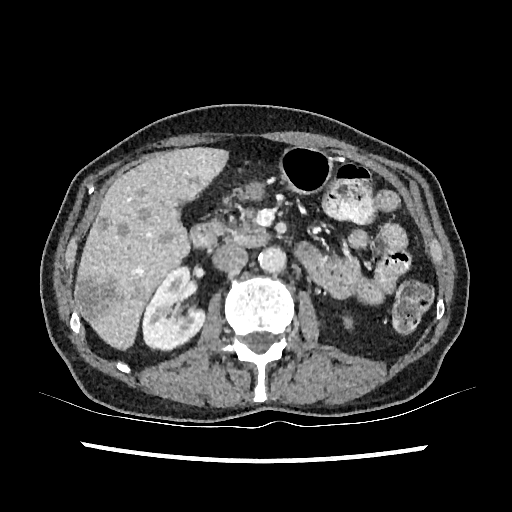

CT slice | Abdomen
The kidney is bounded by x1=143 y1=266 x2=204 y2=349. The liver appears at x1=75 y1=147 x2=226 y2=347. 8 liver lesion regions appear at x1=131 y1=287 x2=140 y2=299, x1=96 y1=216 x2=109 y2=230, x1=158 y1=231 x2=176 y2=244, x1=186 y1=176 x2=201 y2=187, x1=138 y1=208 x2=151 y2=222, x1=135 y1=188 x2=147 y2=196, x1=118 y1=223 x2=129 y2=236, x1=75 y1=278 x2=116 y2=320.